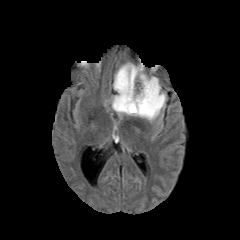
FLAIR MR.
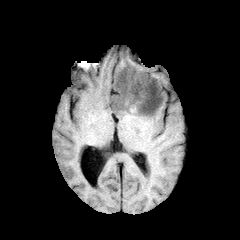
T1-weighted MRI of the same slice.
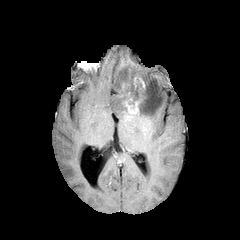
Post-contrast T1-weighted MR.
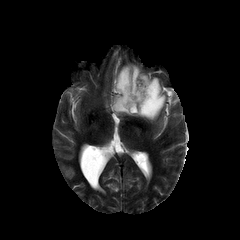
T2-weighted MRI.
enhancing tumor: (124,101,139,114) | edema: (109,62,167,122) | non-enhancing tumor core: (119,81,142,111), (147,84,157,107)